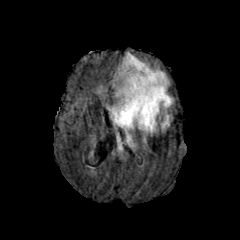
FLAIR MR image.
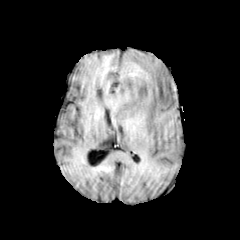
T1-weighted magnetic resonance.
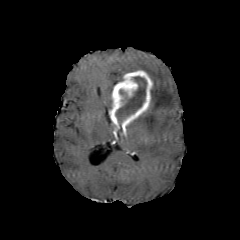
Post-contrast T1-weighted MR image of the same slice.
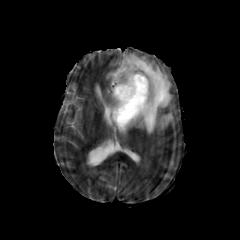
T2-weighted MRI.
240x240 px, Brain
Findings:
• edema: x1=160 y1=113 x2=170 y2=129, x1=111 y1=52 x2=173 y2=134, x1=117 y1=136 x2=122 y2=151
• enhancing tumor: x1=109 y1=70 x2=152 y2=126
• non-enhancing tumor core: x1=116 y1=76 x2=146 y2=126